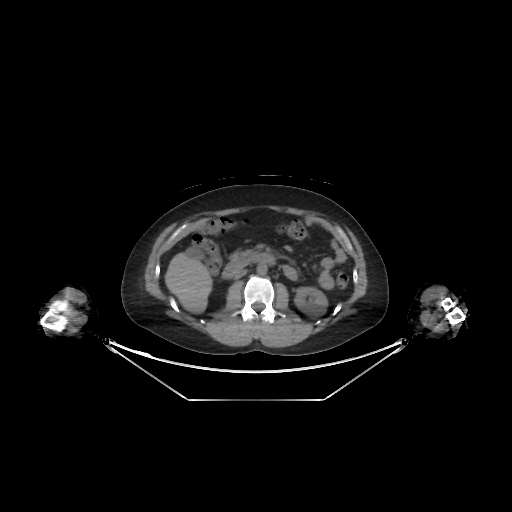 CT image, Liver, Image size 512x512
liver: <box>165,246,212,312</box> | kidney: <box>294,286,327,320</box>